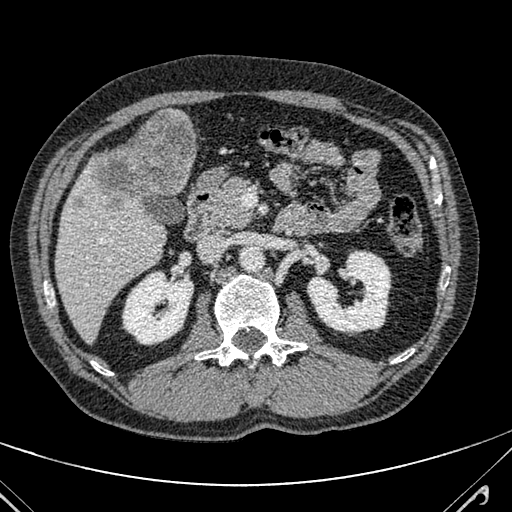
Abdomen | CT slice
2 liver regions are bounded by (left=56, top=158, right=165, bottom=344), (left=173, top=161, right=192, bottom=193). The focal liver lesion is bounded by (left=73, top=110, right=195, bottom=208).